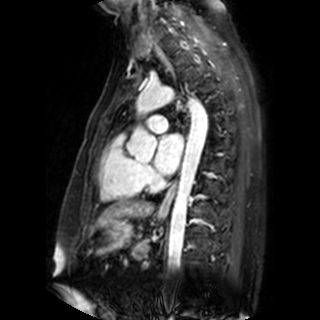
Cardiac. MR.

<segmentation>
  <left_atrium>[154,134,182,174]</left_atrium>
</segmentation>